Slice 534 of 605; Thorax; CT slice 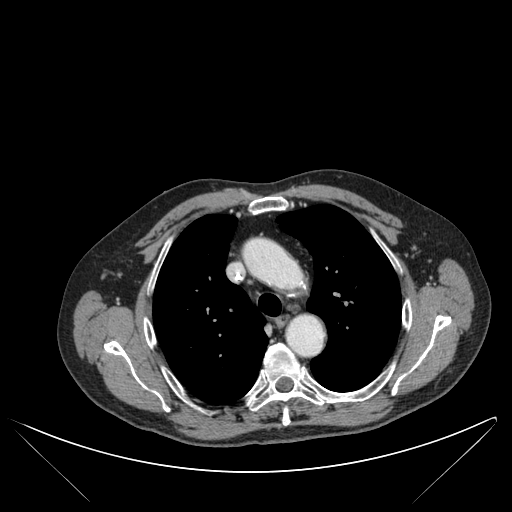 Annotated regions:
• bone: {"x1": 402, "y1": 299, "x2": 411, "y2": 328}, {"x1": 249, "y1": 196, "x2": 288, "y2": 214}, {"x1": 162, "y1": 367, "x2": 184, "y2": 399}, {"x1": 392, "y1": 315, "x2": 451, "y2": 394}, {"x1": 282, "y1": 407, "x2": 289, "y2": 425}, {"x1": 384, "y1": 246, "x2": 392, "y2": 262}, {"x1": 104, "y1": 341, "x2": 169, "y2": 411}, {"x1": 144, "y1": 318, "x2": 155, "y2": 347}, {"x1": 150, "y1": 243, "x2": 167, "y2": 287}, {"x1": 247, "y1": 343, "x2": 394, "y2": 410}
• lung: {"x1": 153, "y1": 214, "x2": 280, "y2": 404}, {"x1": 276, "y1": 205, "x2": 401, "y2": 391}